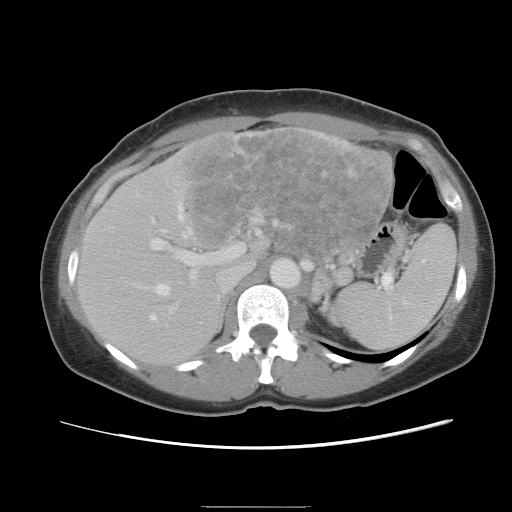 CT; 512x512 px; Abdomen
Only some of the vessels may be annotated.
Hepatic vessel: 133, 283, 136, 284; 151, 239, 254, 291; 139, 285, 145, 286; 165, 306, 172, 309; 149, 283, 168, 294; 161, 230, 164, 231; 151, 218, 153, 220; 150, 314, 155, 319.
Liver tumor: 174, 130, 390, 253.